Image width 352 mm | Slice index 32 | CT
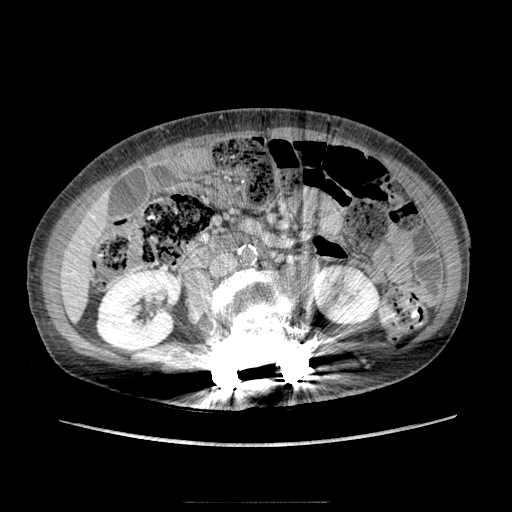

{
  "pancreas": [
    "210,235,235,249"
  ]
}